CT image
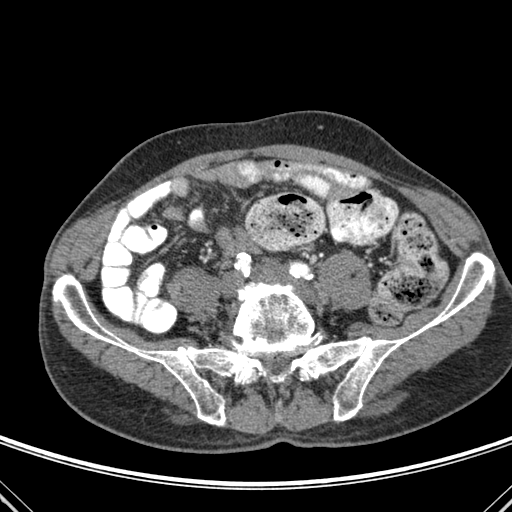

<segmentation>
  <bone>(53, 252, 494, 425)</bone>
</segmentation>